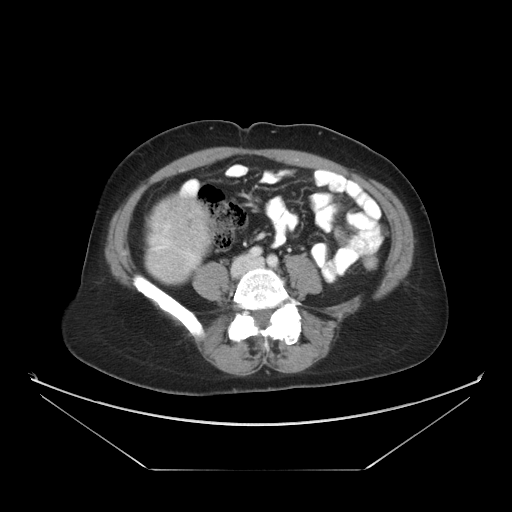 CT scan slice; Abdomen; 512x512 px
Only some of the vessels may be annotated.
liver tumor: [x1=149, y1=202, x2=210, y2=283]